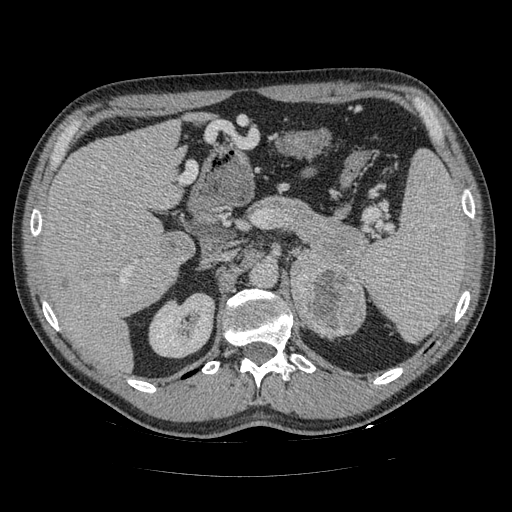 CT slice
* pancreatic tumor: (290,250,365,336)
* pancreas: (258,197,366,299)